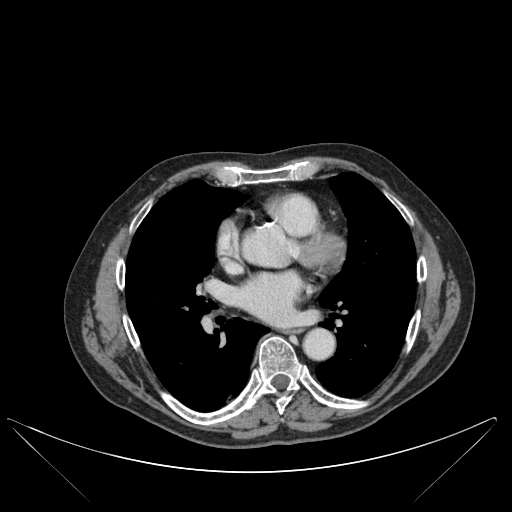
CT image | Thorax
2 lung regions are bounded by x1=125 y1=180 x2=268 y2=411, x1=315 y1=172 x2=415 y2=397. 8 bone regions appear at x1=123 y1=316 x2=139 y2=347, x1=131 y1=208 x2=148 y2=227, x1=397 y1=202 x2=410 y2=218, x1=116 y1=259 x2=124 y2=288, x1=417 y1=257 x2=426 y2=281, x1=223 y1=163 x2=306 y2=184, x1=406 y1=311 x2=420 y2=349, x1=162 y1=337 x2=366 y2=424.